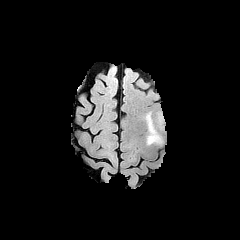
FLAIR MR.
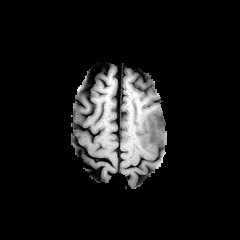
T1-weighted MRI.
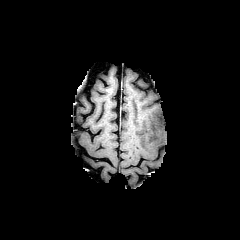
Post-contrast T1-weighted magnetic resonance.
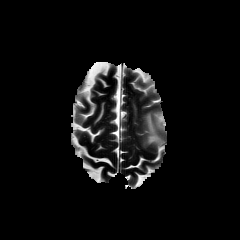
T2-weighted magnetic resonance of the same slice.
Non-enhancing tumor core: box(143, 112, 153, 125).
Edema: box(142, 111, 164, 147).